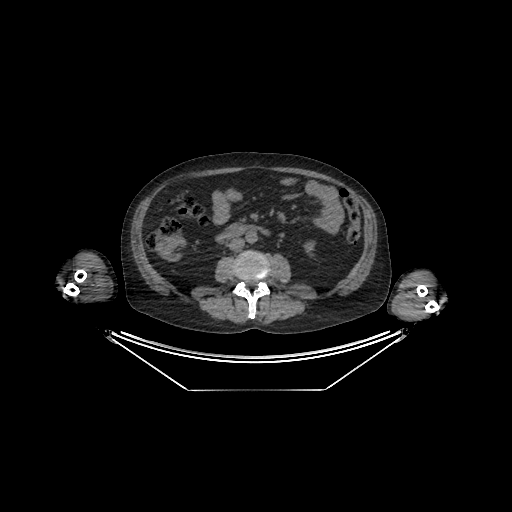

CT slice; Abdomen

Kidney at 303:240:315:255.